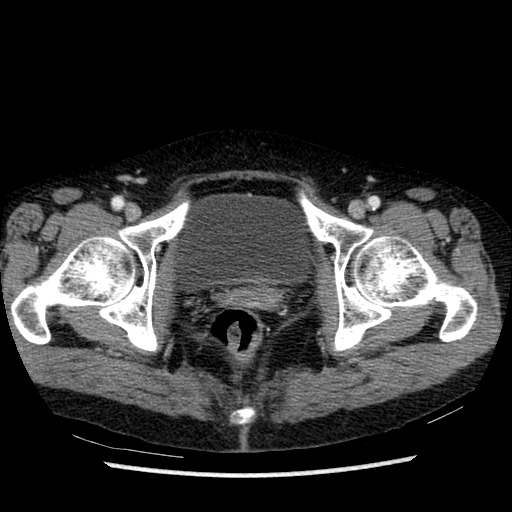
Lower abdomen, CT scan slice
urinary_bladder:
  - [172, 193, 317, 293]